240x240 px, Field of view 240 mm wide, 1.00 mm slice spacing
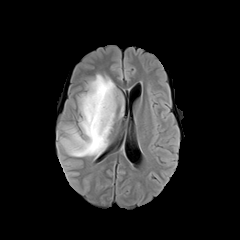
FLAIR MRI.
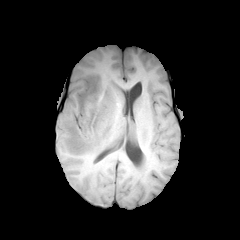
T1-weighted MRI of the same slice.
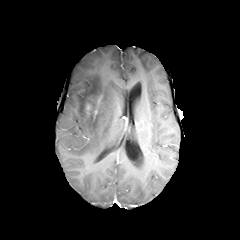
Post-contrast T1-weighted MRI of the same slice.
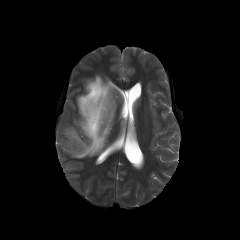
Same slice, T2-weighted magnetic resonance.
edema:
  - l=60, t=74, r=120, b=158
non-enhancing_tumor_core:
  - l=87, t=97, r=99, b=112